Computed tomography.
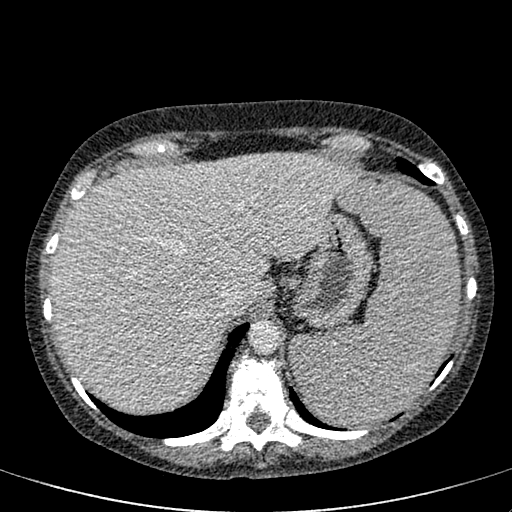

<segmentation>
  <liver>(53,155,356,411)</liver>
</segmentation>